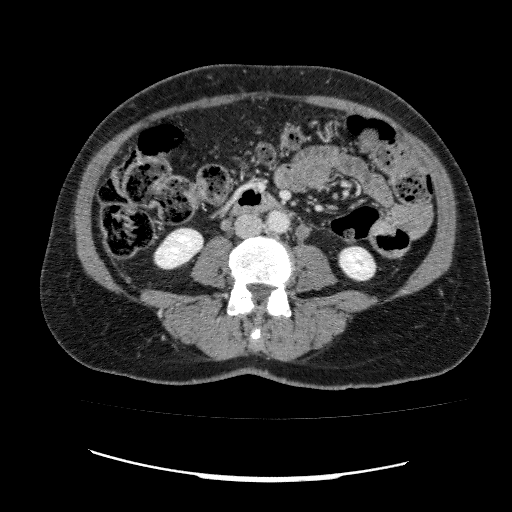

CT slice, 512x512 px
Kidney: bounding box bbox=[155, 229, 202, 268]; bbox=[340, 247, 374, 279].